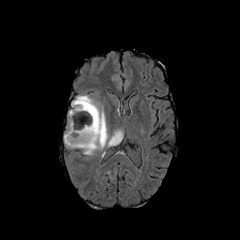
FLAIR MRI.
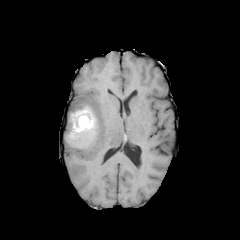
T1-weighted MR.
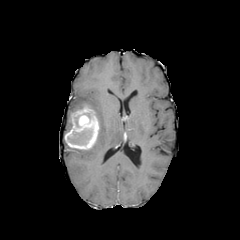
Post-contrast T1-weighted magnetic resonance of the same slice.
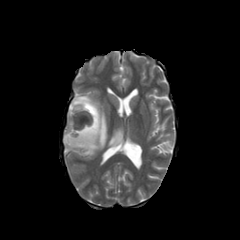
T2-weighted MRI of the same slice.
240x240.
Annotated regions:
* non-enhancing tumor core: rect(74, 112, 87, 127); rect(70, 129, 86, 141); rect(72, 104, 92, 113)
* edema: rect(107, 129, 123, 146); rect(68, 94, 108, 155)
* enhancing tumor: rect(64, 108, 99, 149)